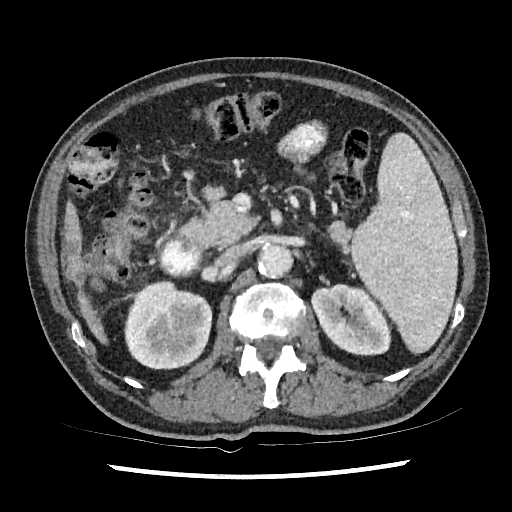 CT image. {"kidney": ["<box>311,285,390,354</box>", "<box>125,282,211,368</box>"], "focal_liver_lesion": ["<box>88,315,97,326</box>", "<box>67,237,80,259</box>", "<box>72,263,83,282</box>"], "liver": ["<box>66,205,80,248</box>", "<box>65,251,84,285</box>", "<box>80,297,105,341</box>"]}